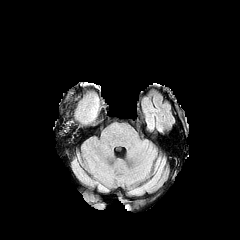
FLAIR MR.
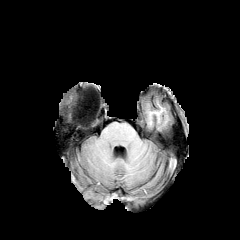
T1-weighted MR image.
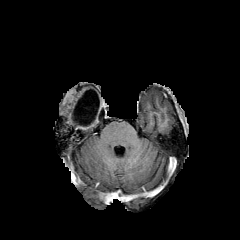
Post-contrast T1-weighted MRI.
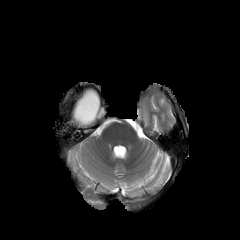
T2-weighted MRI of the same slice.
240x240
The non-enhancing tumor core is at bbox=[78, 96, 97, 121].